CT; Slice 388/845; Image width 472 mm; Liver 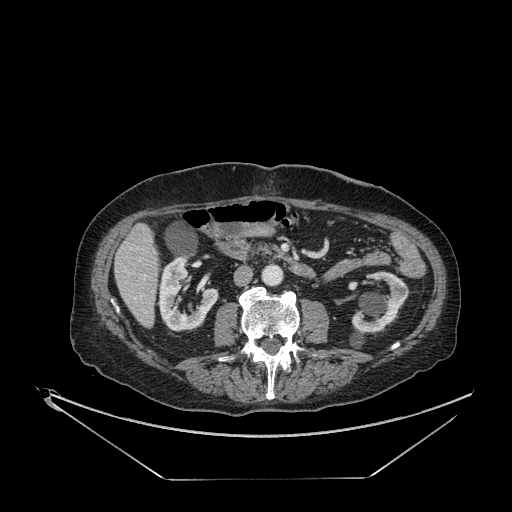

liver: (114, 224, 158, 327) | kidney: (352, 272, 408, 332), (159, 257, 217, 330), (349, 282, 356, 289)